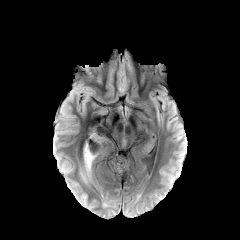
FLAIR MR.
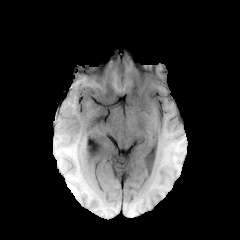
T1-weighted MR.
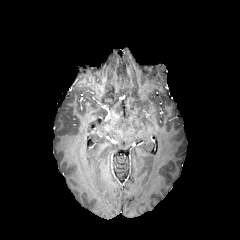
Post-contrast T1-weighted magnetic resonance.
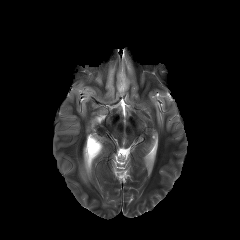
T2-weighted magnetic resonance.
Head.
Segmented structures:
• edema: <box>80,148,97,182</box>